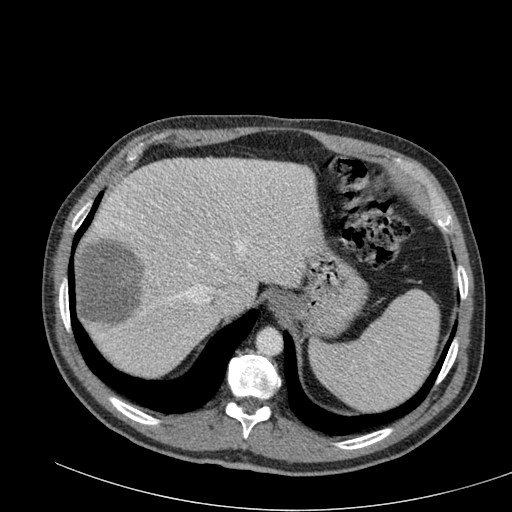

CT scan slice
Focal liver lesion: rect(74, 239, 146, 324).
Liver: rect(80, 158, 318, 376).